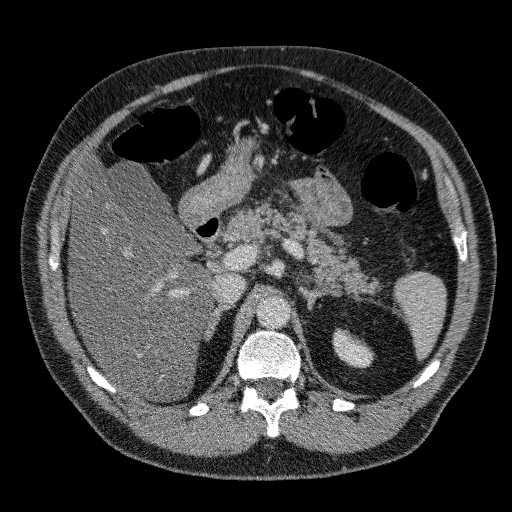

CT, Abdomen, 512x512 px

Segmented structures:
- liver: <bbox>68, 154, 214, 400</bbox>
- kidney: <bbox>334, 333, 370, 364</bbox>